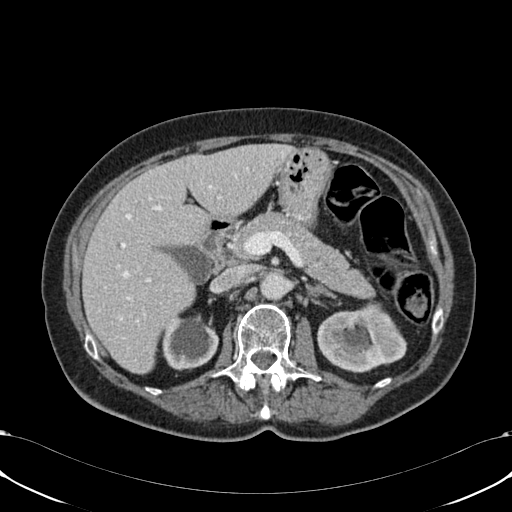
CT scan slice. 2 kidney regions are located at region(318, 305, 405, 370); region(163, 304, 218, 368). The liver is bounded by region(83, 144, 295, 373).